Slice index 29 | 512x512 px | CT slice
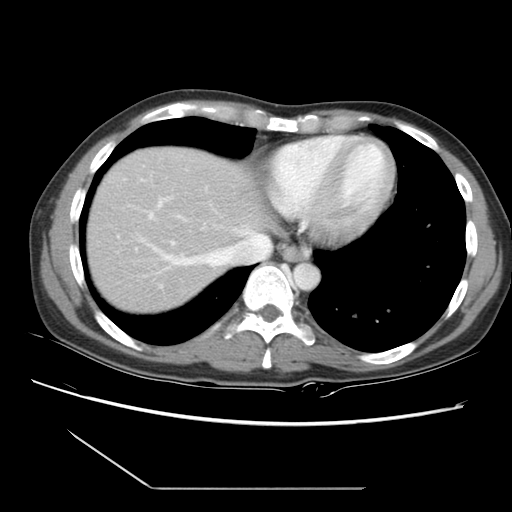

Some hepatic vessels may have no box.
{
  "hepatic_vessel": [
    "bbox=[138, 235, 269, 274]",
    "bbox=[171, 241, 174, 245]",
    "bbox=[233, 225, 248, 235]",
    "bbox=[157, 197, 172, 208]",
    "bbox=[176, 215, 186, 221]",
    "bbox=[130, 206, 137, 208]",
    "bbox=[213, 225, 221, 228]",
    "bbox=[151, 172, 151, 178]",
    "bbox=[159, 286, 162, 288]",
    "bbox=[202, 223, 205, 229]",
    "bbox=[143, 211, 155, 219]"
  ]
}